Image size 240x240 | Slice 36 of 155
FLAIR magnetic resonance.
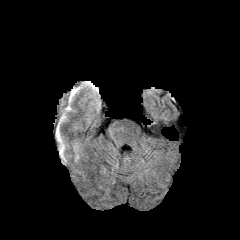
T1-weighted MR.
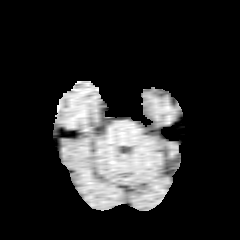
Post-contrast T1-weighted magnetic resonance.
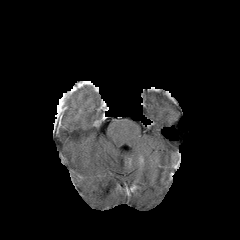
T2-weighted MR image.
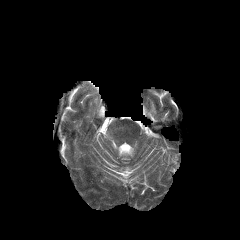
The edema is located at (60,139,66,161).